Image width 449 mm. CT image. Abdomen. 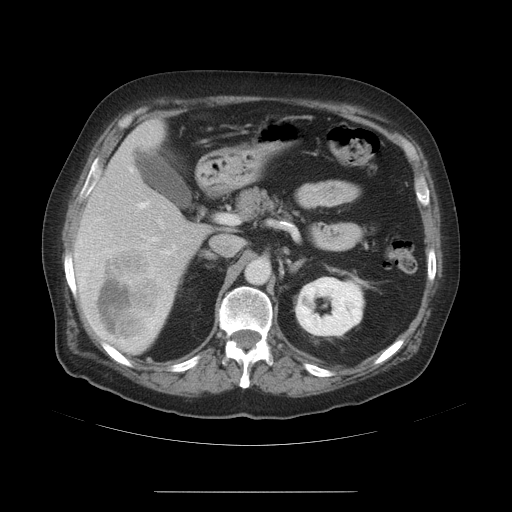
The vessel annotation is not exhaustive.
Liver tumor: [81,247,173,353].
Hepatic vessel: [173,245,175,249], [161,251,170,254], [138,201,148,208], [129,168,132,171], [79,240,86,247], [157,217,161,223], [75,253,78,256], [149,237,157,241], [88,227,90,231], [162,226,163,227], [80,279,84,290], [106,249,107,250].